MRI 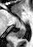

• posterior hippocampus: bbox=[13, 25, 26, 38]